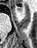
Image size 37x48. Magnetic resonance. Hippocampus.

Annotated regions:
* anterior hippocampus: 16,7,21,11